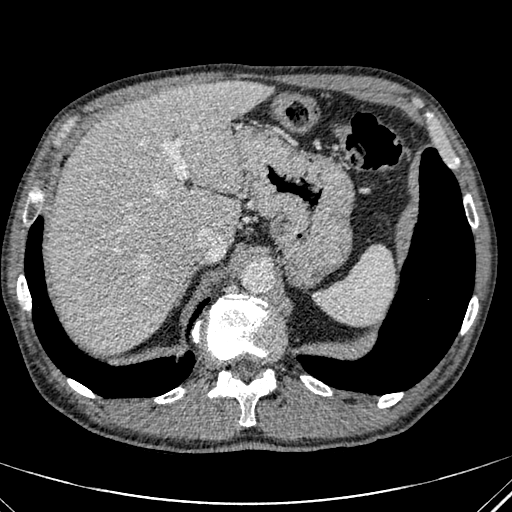 CT
liver:
  - x1=50, y1=81, x2=272, y2=353